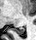 MR; Hippocampus
Segmented structures:
* posterior hippocampus: [x1=12, y1=27, x2=24, y2=34]